CT scan slice, Slice index 543, Field of view 700x700 mm, Brain

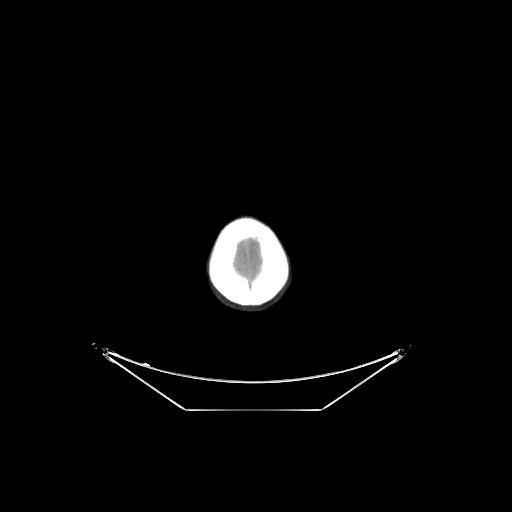

brain: (x1=233, y1=237, x2=262, y2=289)